Brain; Field of view 240 mm wide, 1.00 mm slice spacing; 240x240
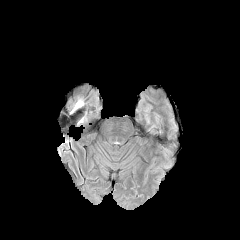
FLAIR MRI.
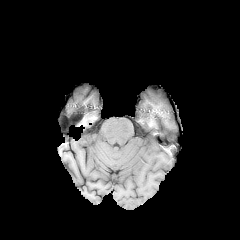
Same slice, T1-weighted magnetic resonance.
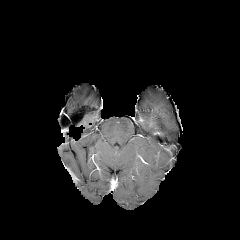
Post-contrast T1-weighted MRI.
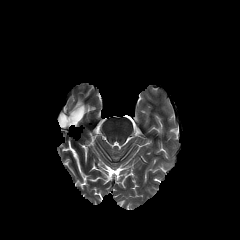
T2-weighted magnetic resonance.
edema: bbox=[70, 99, 84, 114]